FLAIR magnetic resonance.
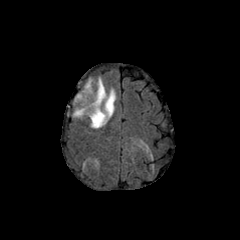
T1-weighted magnetic resonance.
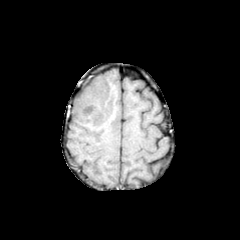
Post-contrast T1-weighted MR.
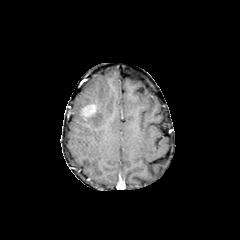
T2-weighted MR image.
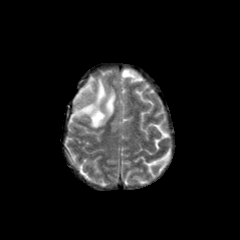
Head
edema: (x1=72, y1=78, x2=116, y2=128) | enhancing tumor: (x1=80, y1=104, x2=96, y2=116)